Computed tomography

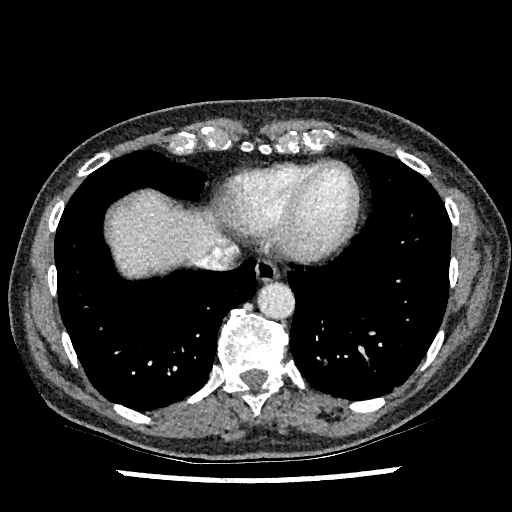 Liver = (left=105, top=190, right=228, bottom=277).